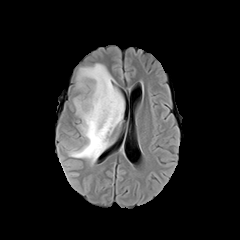
FLAIR magnetic resonance.
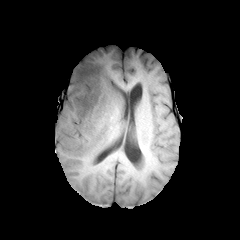
Same slice, T1-weighted MR.
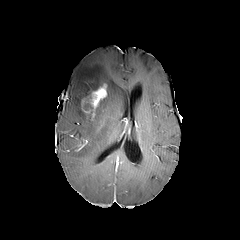
Same slice, post-contrast T1-weighted magnetic resonance.
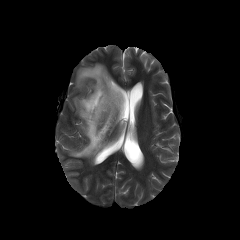
T2-weighted magnetic resonance of the same slice.
Brain
non-enhancing_tumor_core:
  - <box>80,100,93,115</box>
  - <box>92,67,99,77</box>
  - <box>86,83,102,99</box>
edema:
  - <box>64,64,124,164</box>
enhancing_tumor:
  - <box>81,84,106,108</box>